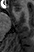
MRI, 34x52 px
The anterior hippocampus is located at 15 6 21 13.